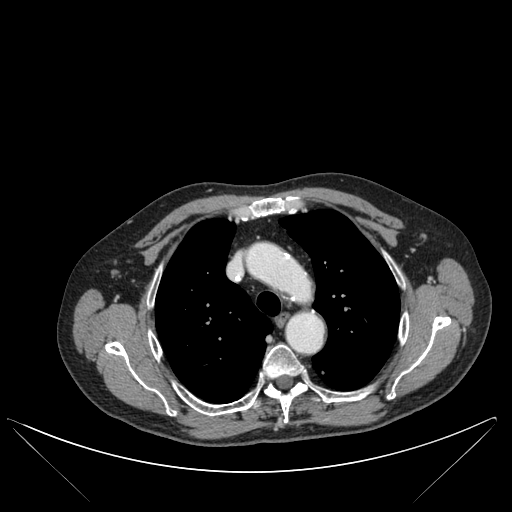
CT slice
{"lung": ["(x1=279, y1=210, x2=399, y2=390)", "(x1=155, y1=219, x2=279, y2=403)"], "bone": ["(x1=105, y1=342, x2=176, y2=415)", "(x1=147, y1=273, x2=156, y2=306)", "(x1=243, y1=196, x2=299, y2=220)", "(x1=389, y1=258, x2=399, y2=281)", "(x1=173, y1=344, x2=305, y2=415)", "(x1=399, y1=312, x2=408, y2=343)", "(x1=387, y1=316, x2=450, y2=399)", "(x1=148, y1=331, x2=161, y2=359)", "(x1=264, y1=377, x2=371, y2=422)"]}